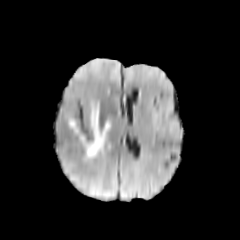
FLAIR MR image.
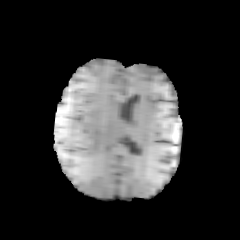
Same slice, T1-weighted magnetic resonance.
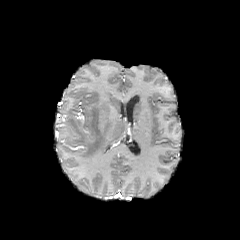
Post-contrast T1-weighted MR of the same slice.
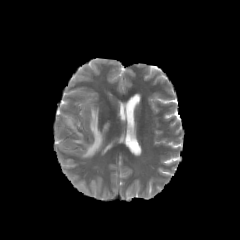
T2-weighted MRI of the same slice.
Segmented structures:
- edema: [66, 102, 111, 158]